Computed tomography; 512x512; Liver
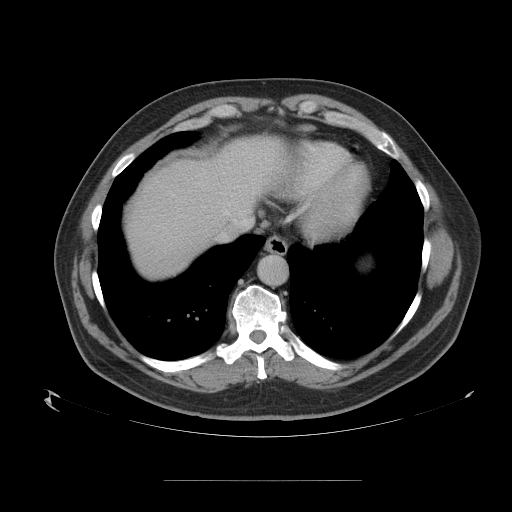
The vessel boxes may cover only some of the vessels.
hepatic vessel: x1=218, y1=211, x2=253, y2=240